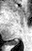 Image size 32x51 | MRI slice | Medial temporal lobe
posterior_hippocampus:
  - [7, 41, 18, 45]